Slice index 182. CT. Field of view 400x400 mm.
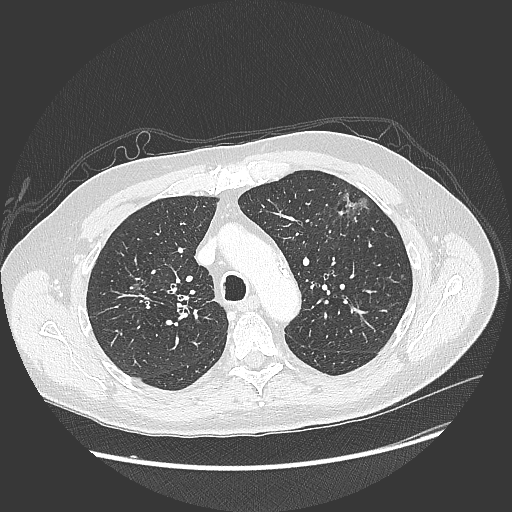
The lung tumor is located at 127, 277, 149, 294.